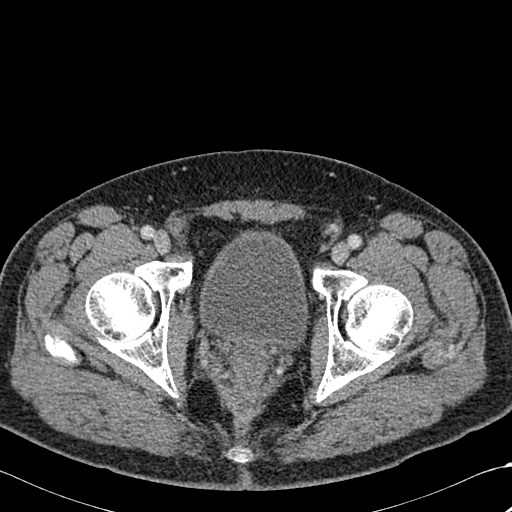

512x512 px, CT scan slice
Bone at left=85, top=261, right=191, bottom=395; left=313, top=269, right=412, bottom=400; left=45, top=334, right=75, bottom=361; left=235, top=450, right=245, bottom=461.